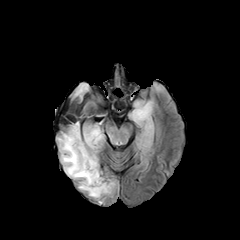
FLAIR MR.
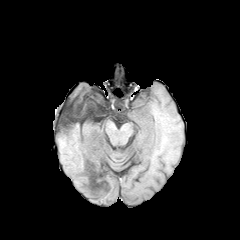
T1-weighted MR image of the same slice.
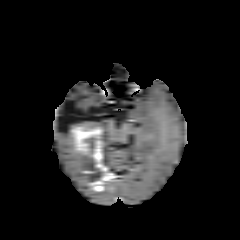
Same slice, post-contrast T1-weighted magnetic resonance.
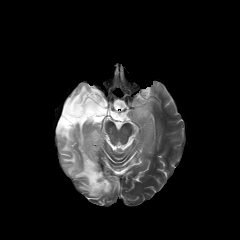
T2-weighted magnetic resonance.
<segmentation>
  <non-enhancing_tumor_core>(x1=83, y1=136, x2=101, y2=155), (x1=80, y1=124, x2=98, y2=131), (x1=98, y1=159, x2=115, y2=191), (x1=67, y1=99, x2=77, y2=109), (x1=60, y1=104, x2=97, y2=133)</non-enhancing_tumor_core>
  <enhancing_tumor>(x1=71, y1=126, x2=101, y2=153), (x1=88, y1=172, x2=109, y2=191), (x1=90, y1=152, x2=99, y2=167)</enhancing_tumor>
  <edema>(x1=56, y1=130, x2=110, y2=199), (x1=69, y1=84, x2=101, y2=117), (x1=130, y1=100, x2=151, y2=123)</edema>
</segmentation>